CT slice 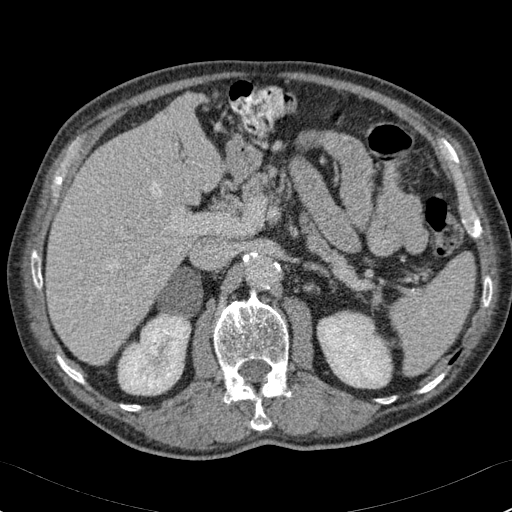

2 kidney regions are bounded by [x1=317, y1=311, x2=391, y2=388], [x1=119, y1=315, x2=190, y2=394]. The liver is bounded by [x1=47, y1=94, x2=223, y2=364].